Image size 512x512. CT scan slice. Slice index 83.

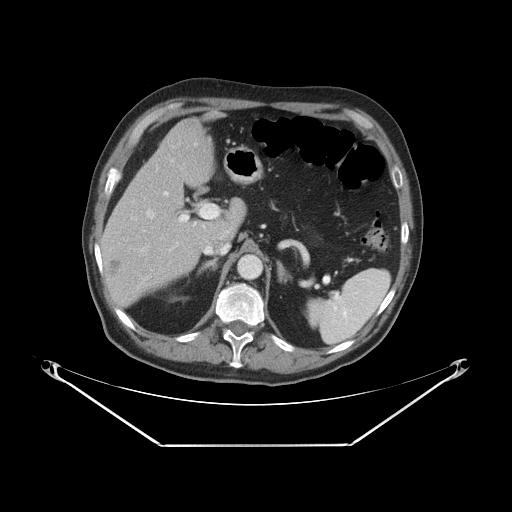

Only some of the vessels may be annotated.
liver tumor: <bbox>105, 258, 122, 281</bbox> | hepatic vessel: <bbox>177, 164, 184, 170</bbox>, <bbox>134, 245, 149, 254</bbox>, <bbox>168, 158, 175, 163</bbox>, <bbox>146, 209, 154, 217</bbox>, <bbox>174, 211, 188, 225</bbox>, <bbox>193, 142, 196, 147</bbox>, <bbox>163, 191, 168, 196</bbox>